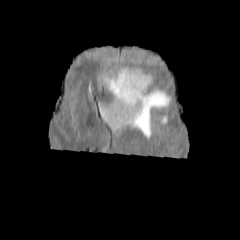
FLAIR magnetic resonance.
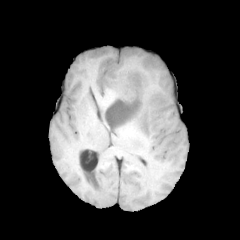
T1-weighted MR.
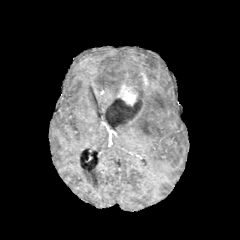
Post-contrast T1-weighted magnetic resonance.
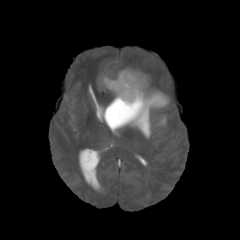
T2-weighted MR of the same slice.
240x240.
Edema = {"x1": 103, "y1": 67, "x2": 130, "y2": 94}, {"x1": 109, "y1": 74, "x2": 170, "y2": 137}.
Non-enhancing tumor core = {"x1": 104, "y1": 69, "x2": 146, "y2": 127}.
Enhancing tumor = {"x1": 141, "y1": 73, "x2": 149, "y2": 85}, {"x1": 117, "y1": 83, "x2": 137, "y2": 105}.